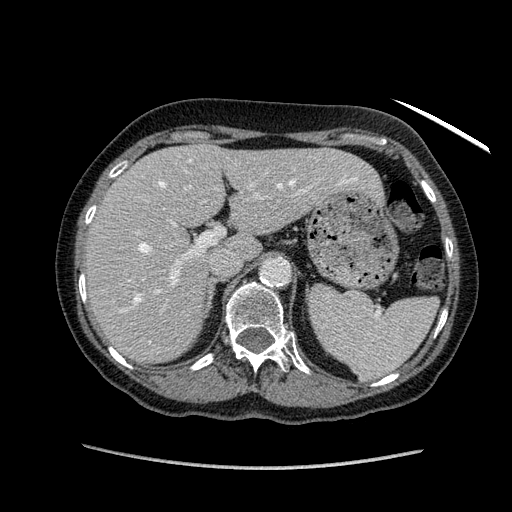

CT scan slice, Image size 512x512

Segmented structures:
- liver: box=[85, 145, 377, 362]